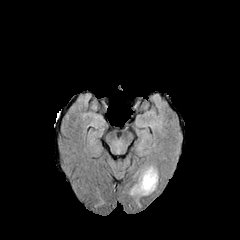
FLAIR MRI.
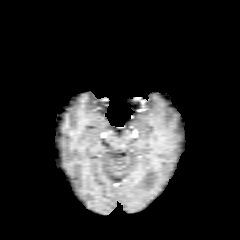
T1-weighted MR image.
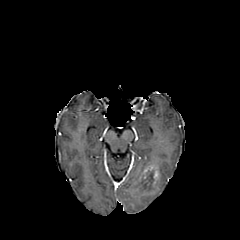
Post-contrast T1-weighted MR.
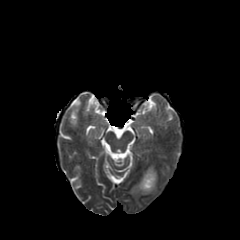
T2-weighted MR of the same slice.
Brain
The edema is located at region(130, 164, 157, 195).